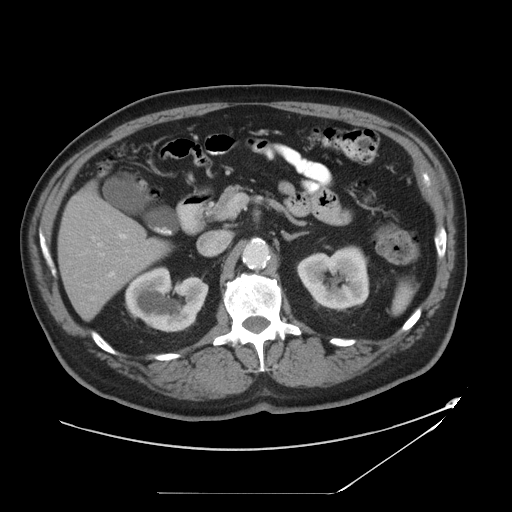
CT slice

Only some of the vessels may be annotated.
8 hepatic vessel regions are bounded by [x1=95, y1=284, x2=100, y2=288], [x1=146, y1=256, x2=150, y2=259], [x1=99, y1=253, x2=104, y2=255], [x1=118, y1=232, x2=126, y2=238], [x1=125, y1=248, x2=128, y2=251], [x1=98, y1=242, x2=102, y2=246], [x1=91, y1=297, x2=94, y2=300], [x1=108, y1=272, x2=114, y2=276].